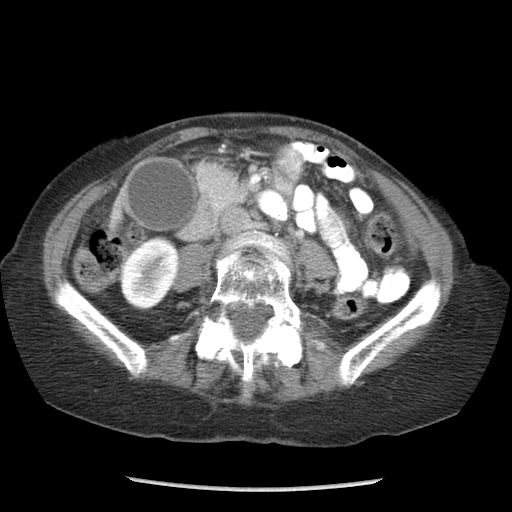
512x512 px | CT
pancreas:
  - <bbox>197, 161, 241, 208</bbox>